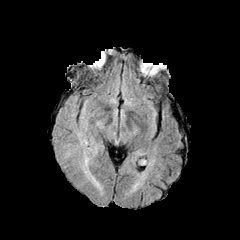
FLAIR magnetic resonance.
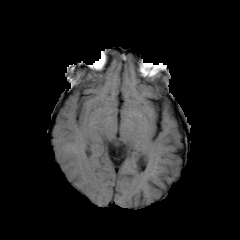
T1-weighted MRI.
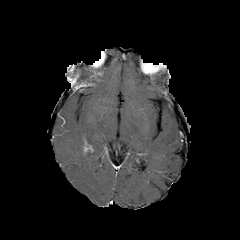
Post-contrast T1-weighted magnetic resonance.
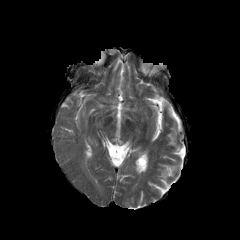
T2-weighted magnetic resonance.
Brain
edema: region(78, 135, 102, 188)